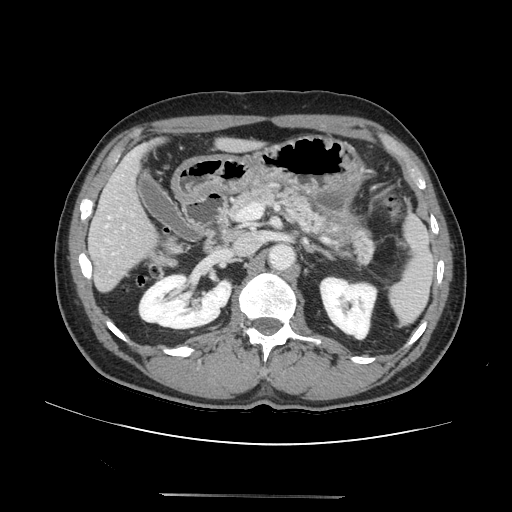 CT
{
  "pancreatic_tumor": [
    "<bbox>319, 216, 354, 239</bbox>"
  ],
  "pancreas": [
    "<bbox>335, 224, 374, 263</bbox>",
    "<bbox>233, 187, 328, 236</bbox>"
  ]
}